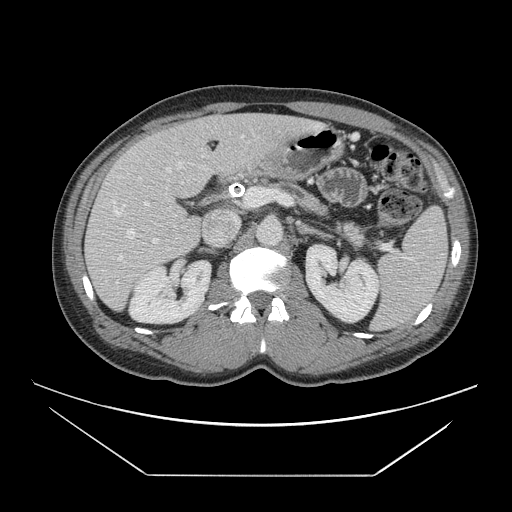
Image size 512x512. CT.

2 pancreas regions are located at {"x1": 339, "y1": 224, "x2": 362, "y2": 248}, {"x1": 273, "y1": 182, "x2": 328, "y2": 216}.